Head
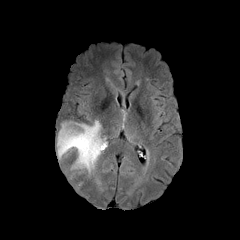
FLAIR MRI.
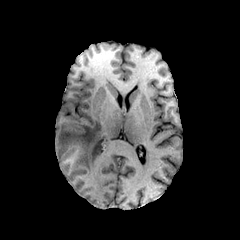
Same slice, T1-weighted MR image.
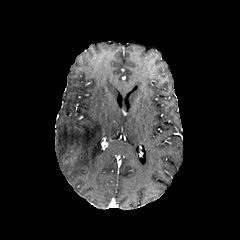
Post-contrast T1-weighted MR image of the same slice.
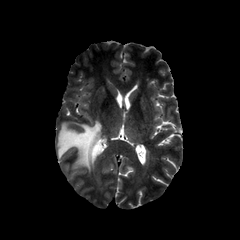
T2-weighted magnetic resonance of the same slice.
{
  "edema": [
    "(x1=57, y1=120, x2=101, y2=176)"
  ]
}